CT, 512x512, Slice 269/519

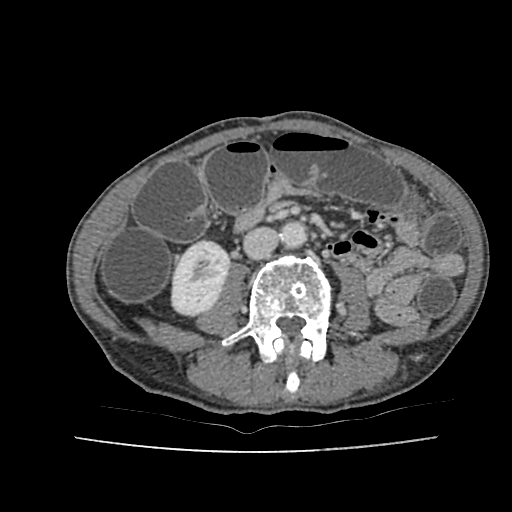

The kidney is at [172,242,229,314].